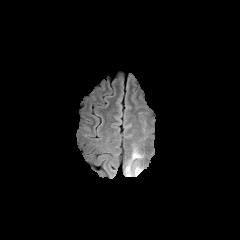
FLAIR MR image.
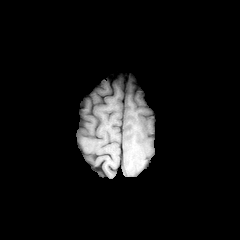
Same slice, T1-weighted MR.
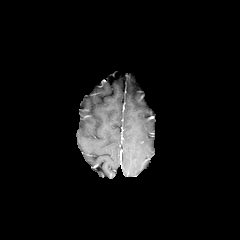
Same slice, post-contrast T1-weighted MRI.
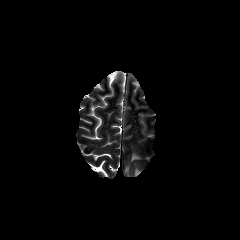
T2-weighted MR.
Image size 240x240.
Segmented structures:
- edema: [133,167,140,176]